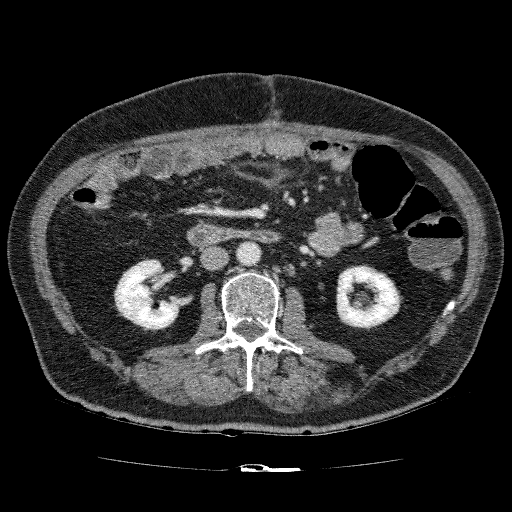

CT slice; Image size 512x512

Kidney: bbox=[114, 260, 181, 329]; bbox=[337, 266, 399, 327].